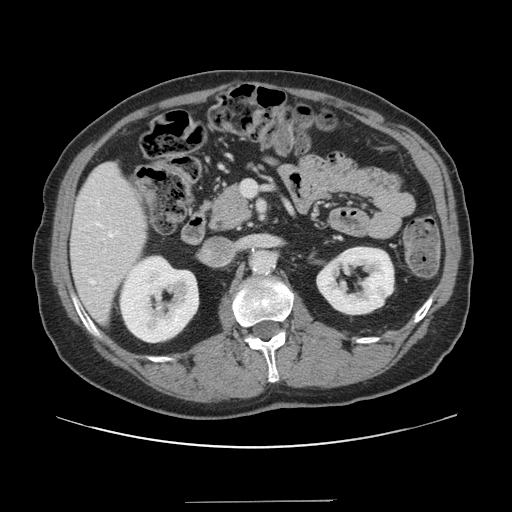 CT slice, Liver
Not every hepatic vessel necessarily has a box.
Hepatic vessel — [242, 181, 256, 195], [90, 280, 94, 283], [108, 232, 112, 236].